Slice index 77 | Field of view 240 mm wide, 1.00 mm slice spacing
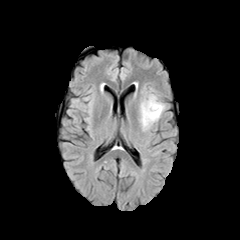
FLAIR MRI.
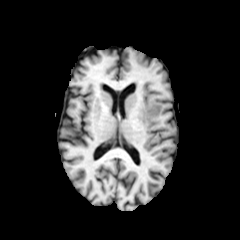
T1-weighted magnetic resonance.
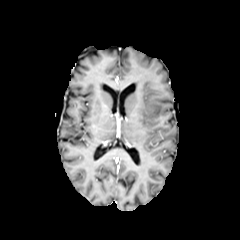
Post-contrast T1-weighted magnetic resonance.
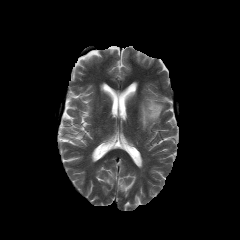
T2-weighted MR.
edema:
  - 141 97 163 127